Heart | 320x320 px | MR image
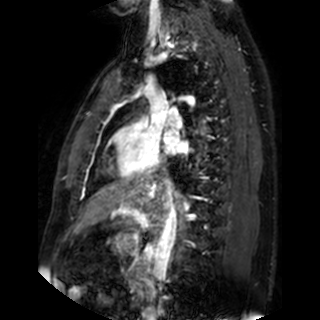
Left atrium: 164,129,188,154.